FLAIR magnetic resonance.
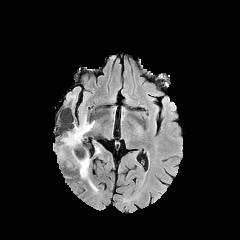
T1-weighted MR.
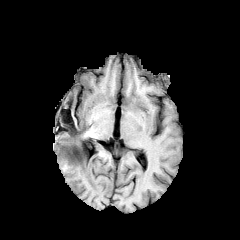
Post-contrast T1-weighted MR.
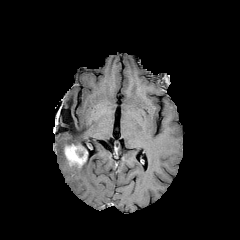
T2-weighted MRI.
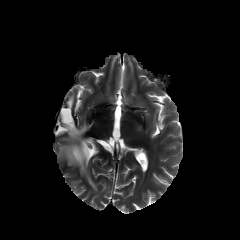
{
  "non-enhancing_tumor_core": [
    "[x1=60, y1=142, x2=84, y2=157]"
  ],
  "edema": [
    "[x1=66, y1=94, x2=75, y2=105]",
    "[x1=57, y1=114, x2=94, y2=159]",
    "[x1=78, y1=152, x2=98, y2=192]"
  ],
  "enhancing_tumor": [
    "[x1=64, y1=144, x2=86, y2=165]"
  ]
}